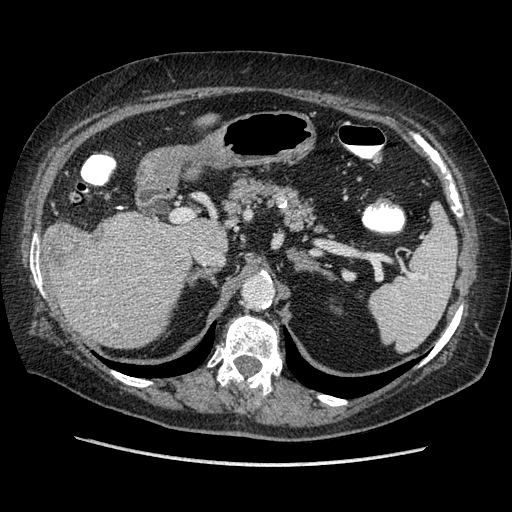 Computed tomography
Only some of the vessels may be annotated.
Segmented structures:
* liver tumor: bbox=[44, 226, 104, 266]